Head, Field of view 240x240 mm
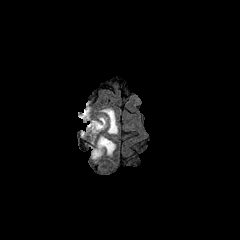
FLAIR MR image.
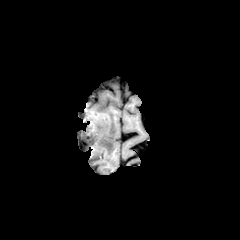
Same slice, T1-weighted magnetic resonance.
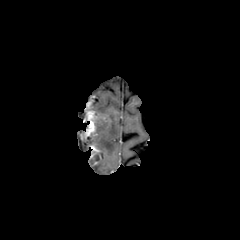
Post-contrast T1-weighted MR.
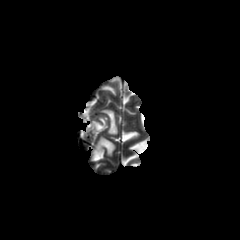
T2-weighted MR image of the same slice.
The enhancing tumor is bounded by box(81, 110, 95, 137). The edema appears at box(83, 109, 117, 159).